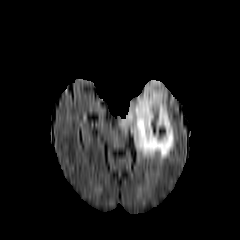
FLAIR MR image.
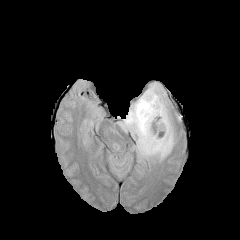
T1-weighted MRI.
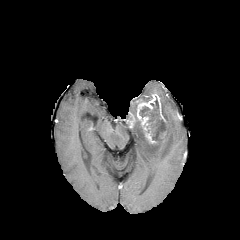
Same slice, post-contrast T1-weighted MR.
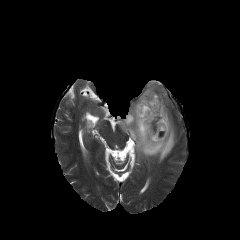
T2-weighted MR.
240x240 px, Brain
non-enhancing tumor core: <box>139,106,152,126</box> | edema: <box>128,101,138,114</box>, <box>115,82,175,161</box> | enhancing tumor: <box>136,92,165,143</box>, <box>123,112,135,127</box>